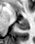
MR
{"posterior_hippocampus": [{"x1": 17, "y1": 19, "x2": 28, "y2": 30}]}